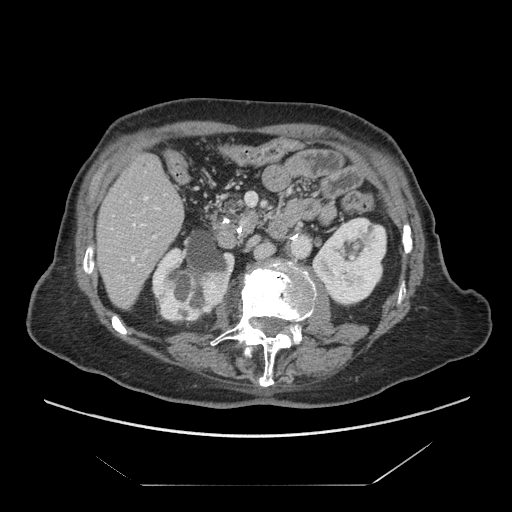 CT image. 512x512.

The pancreas appears at <bbox>209, 196, 263, 240</bbox>. The pancreatic tumor appears at <bbox>240, 214, 261, 234</bbox>.